Abdomen. CT slice.

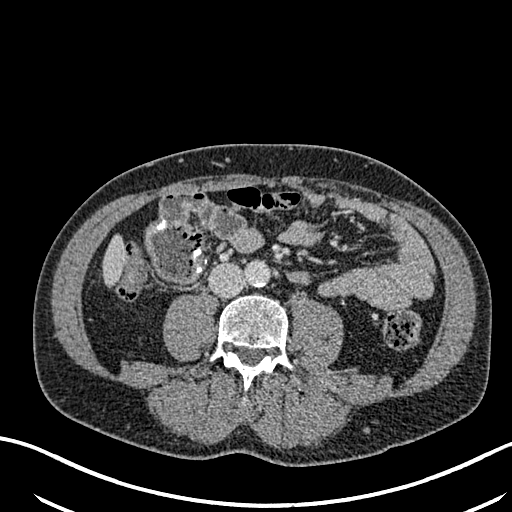

Liver: bounding box bbox=[103, 236, 123, 284].